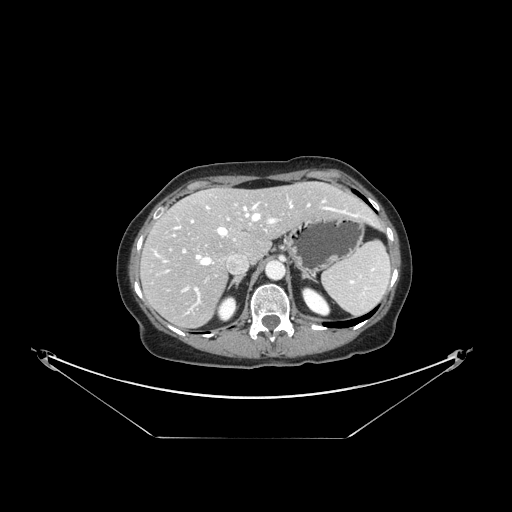

Computed tomography; Image size 512x512; Liver
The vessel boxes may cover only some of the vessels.
4 hepatic vessel regions are located at region(253, 214, 258, 219); region(218, 228, 225, 234); region(246, 213, 248, 215); region(269, 220, 273, 222).